CT slice, Liver, 512x512, Image width 346 mm 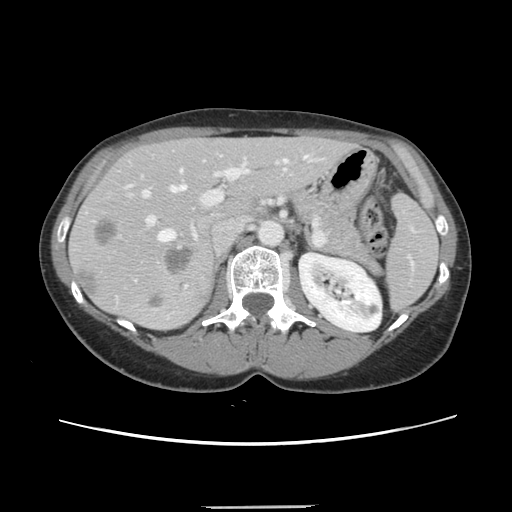

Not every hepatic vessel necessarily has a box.
{"hepatic_vessel": ["bbox(170, 185, 184, 191)", "bbox(180, 168, 181, 171)", "bbox(146, 216, 154, 225)", "bbox(201, 190, 222, 204)", "bbox(214, 158, 248, 179)", "bbox(158, 229, 174, 240)", "bbox(142, 190, 148, 196)", "bbox(283, 159, 286, 162)", "bbox(127, 185, 131, 186)", "bbox(192, 227, 195, 237)", "bbox(303, 155, 314, 160)"], "liver_tumor": ["bbox(95, 219, 117, 245)", "bbox(164, 247, 193, 272)", "bbox(83, 271, 96, 287)"]}